Slice index 73; Brain
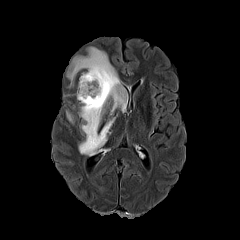
FLAIR MRI.
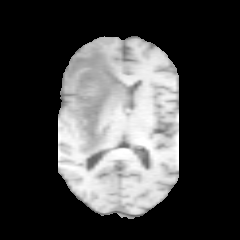
T1-weighted magnetic resonance of the same slice.
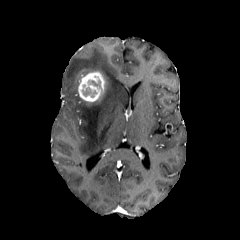
Post-contrast T1-weighted magnetic resonance.
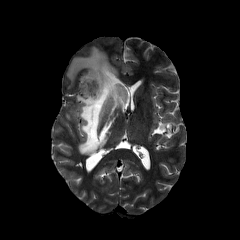
T2-weighted MRI.
Segmented structures:
* edema: box(66, 47, 126, 156)
* enhancing tumor: box(74, 69, 103, 102)